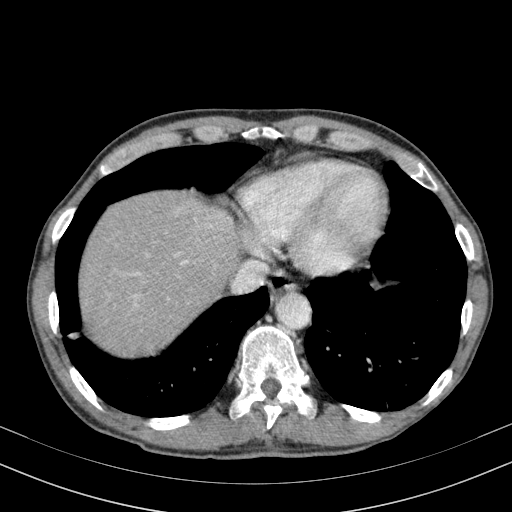

CT scan slice

Annotated regions:
* liver: (left=78, top=191, right=241, bottom=356)